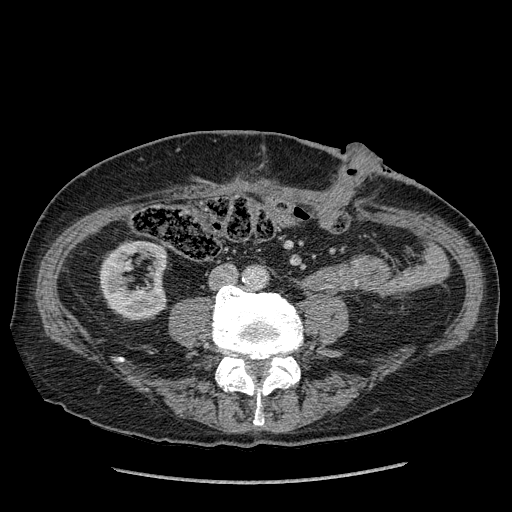 Abdomen. CT scan slice.

Kidney at 100 241 166 319.